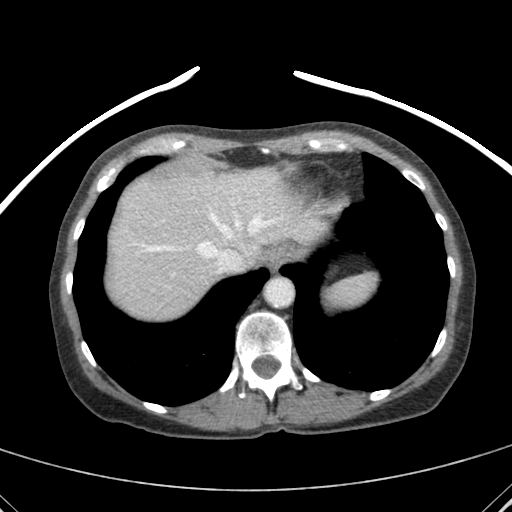 CT slice; Liver; 512x512
The liver lies within [109, 159, 324, 319].